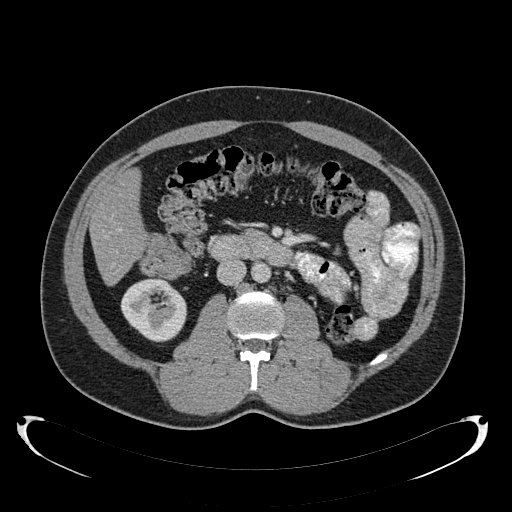
512x512 px, CT scan slice
Kidney — rect(121, 279, 185, 341).
Liver — rect(90, 169, 144, 284).